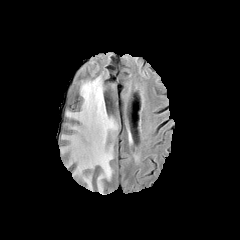
FLAIR MR image.
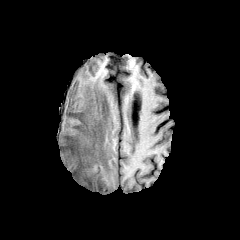
Same slice, T1-weighted MR image.
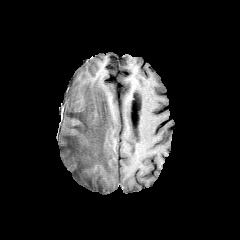
Post-contrast T1-weighted MR of the same slice.
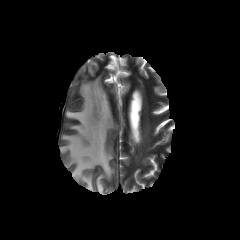
T2-weighted MRI.
The edema is located at [62, 76, 117, 194].